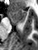 MRI | Hippocampus
<segmentation>
  <anterior_hippocampus>8,9,26,23</anterior_hippocampus>
</segmentation>